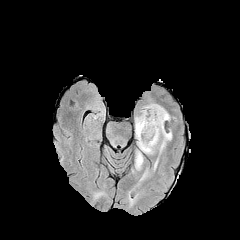
FLAIR magnetic resonance.
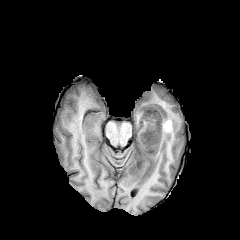
Same slice, T1-weighted MR image.
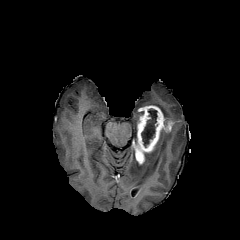
Post-contrast T1-weighted MR image.
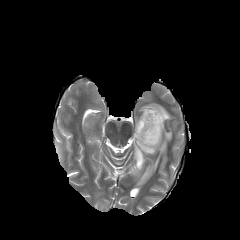
Same slice, T2-weighted MRI.
Head
* edema: region(135, 116, 139, 135); region(139, 168, 151, 181); region(146, 130, 172, 171); region(134, 150, 143, 170); region(147, 104, 170, 119)
* non-enhancing tumor core: region(141, 108, 157, 147)
* enhancing tumor: region(133, 106, 172, 163)